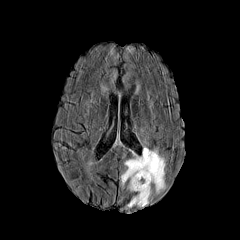
FLAIR magnetic resonance.
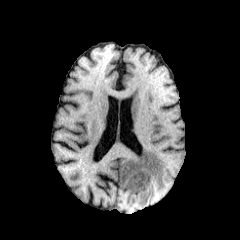
T1-weighted MR.
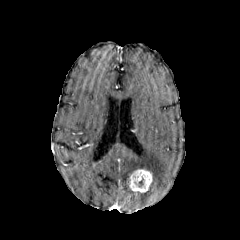
Post-contrast T1-weighted MRI.
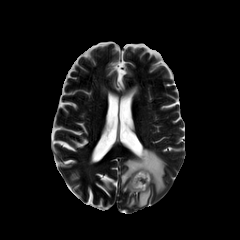
T2-weighted magnetic resonance.
Head.
• enhancing tumor: [129, 168, 152, 192]
• non-enhancing tumor core: [133, 176, 144, 188]
• edema: [125, 186, 150, 208], [119, 147, 164, 192]